Slice index 100, Head
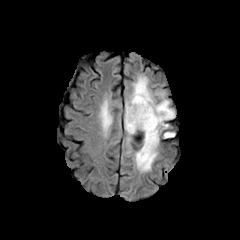
FLAIR MRI.
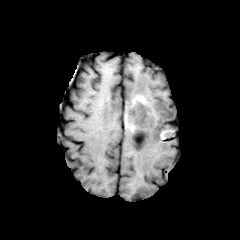
Same slice, T1-weighted magnetic resonance.
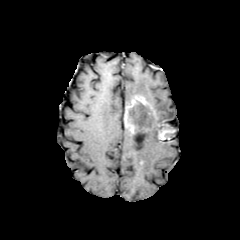
Post-contrast T1-weighted magnetic resonance.
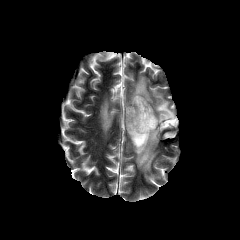
T2-weighted MR image.
edema:
  - {"x1": 133, "y1": 124, "x2": 160, "y2": 172}
  - {"x1": 101, "y1": 104, "x2": 112, "y2": 128}
  - {"x1": 125, "y1": 75, "x2": 175, "y2": 137}
non-enhancing_tumor_core:
  - {"x1": 128, "y1": 102, "x2": 158, "y2": 118}
  - {"x1": 156, "y1": 120, "x2": 169, "y2": 139}
  - {"x1": 130, "y1": 118, "x2": 155, "y2": 133}
enhancing_tumor:
  - {"x1": 125, "y1": 96, "x2": 147, "y2": 133}